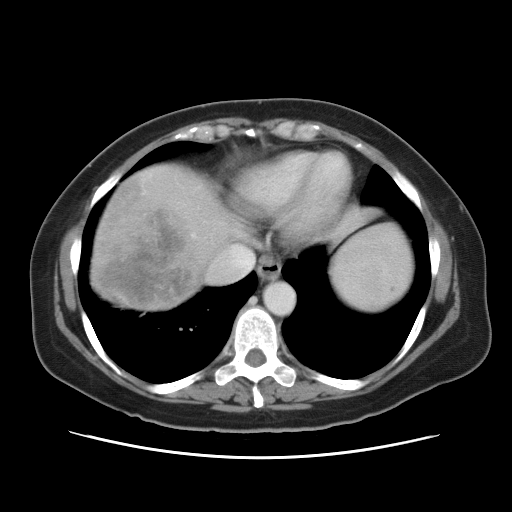
CT image. Liver. 512x512 px. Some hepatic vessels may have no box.
Hepatic vessel = left=205, top=244, right=256, bottom=281; left=192, top=234, right=212, bottom=242.
Liver tumor = left=96, top=180, right=203, bottom=305.